Slice 112 of 155; 240x240 px
FLAIR MR image.
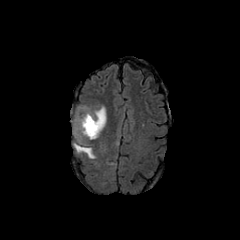
T1-weighted MRI.
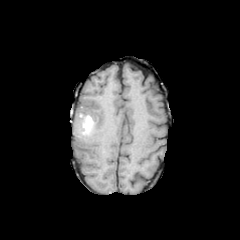
Post-contrast T1-weighted MRI.
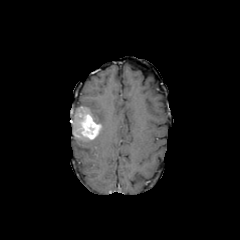
T2-weighted MR image.
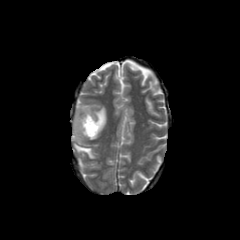
Edema at box=[73, 139, 96, 158]; box=[91, 105, 106, 139].
Enhancing tumor at box=[70, 106, 101, 141].